Field of view 240x240 mm. 240x240.
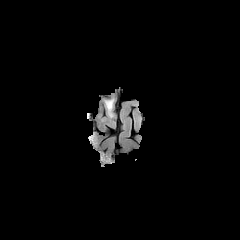
FLAIR magnetic resonance.
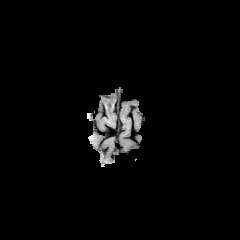
T1-weighted MRI.
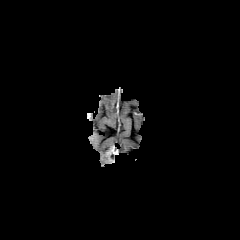
Post-contrast T1-weighted MRI.
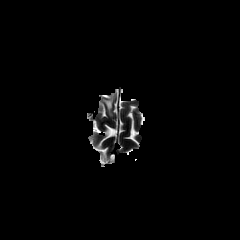
Same slice, T2-weighted MR image.
Non-enhancing tumor core: bounding box (106,101,113,112).
Edema: bounding box (100,96,113,120).